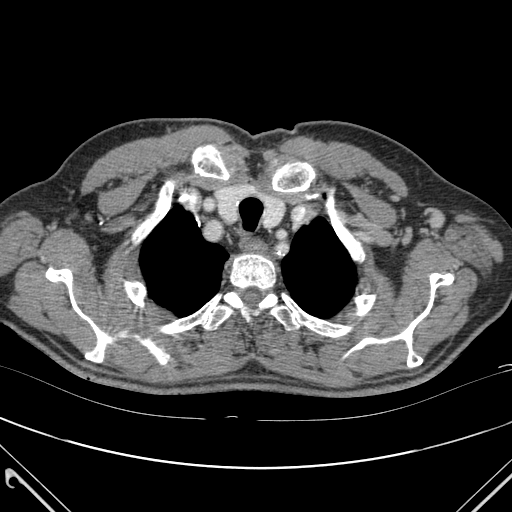
Chest. CT scan slice.

{"bone": ["(left=161, top=295, right=232, bottom=333)", "(left=192, top=145, right=229, bottom=179)", "(left=143, top=339, right=168, bottom=364)", "(left=135, top=181, right=173, bottom=240)", "(left=355, top=295, right=374, bottom=315)", "(left=231, top=255, right=274, bottom=288)", "(left=326, top=196, right=364, bottom=260)", "(left=46, top=268, right=111, bottom=362)", "(left=272, top=163, right=314, bottom=191)", "(left=224, top=292, right=249, bottom=320)", "(left=347, top=273, right=453, bottom=366)", "(left=259, top=294, right=350, bottom=337)", "(left=125, top=281, right=145, bottom=306)"], "lung": ["(left=281, top=217, right=356, bottom=318)", "(left=139, top=205, right=228, bottom=316)"]}